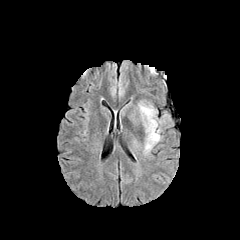
FLAIR MR image.
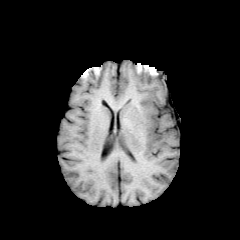
Same slice, T1-weighted MRI.
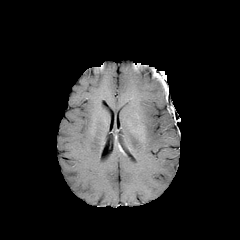
Same slice, post-contrast T1-weighted MR image.
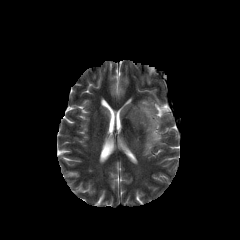
Same slice, T2-weighted MR image.
The edema is bounded by [136,101,169,155].